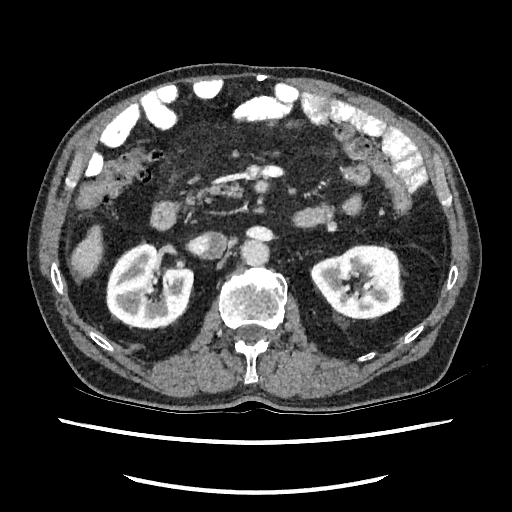 CT scan slice | 512x512 | Liver
<segmentation>
  <kidney>(106,242,193,329), (311,245,402,318)</kidney>
  <liver>(72,230,100,275)</liver>
</segmentation>